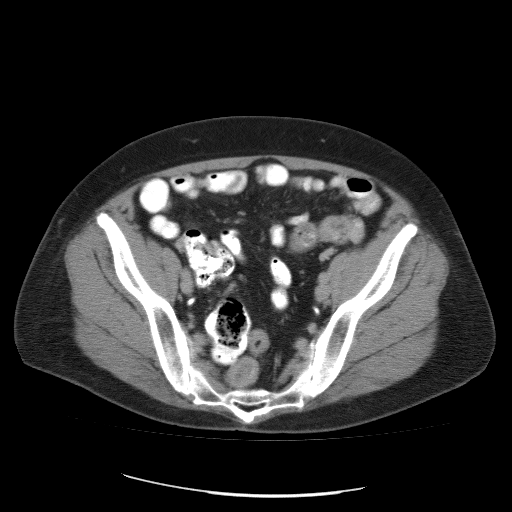

CT scan slice, 512x512 px
Segmented structures:
* colon tumor: {"x1": 248, "y1": 329, "x2": 269, "y2": 356}